CT slice. Slice 485 of 696. 512x512. Image width 339 mm.
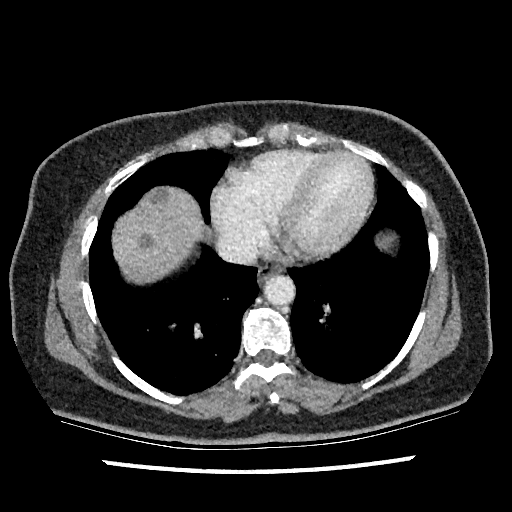 The liver is located at (left=114, top=189, right=201, bottom=280). 2 hepatic lesion regions are bounded by (left=140, top=234, right=152, bottom=248), (left=152, top=188, right=168, bottom=204).